FLAIR MRI.
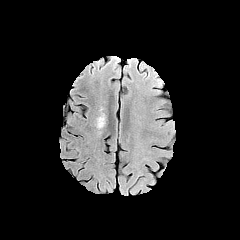
T1-weighted magnetic resonance.
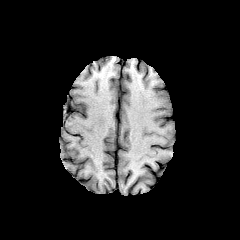
Post-contrast T1-weighted magnetic resonance.
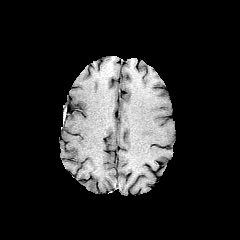
T2-weighted magnetic resonance.
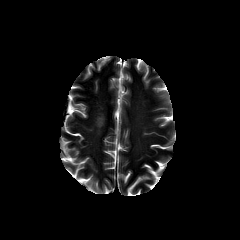
Head
The edema lies within 97,113,105,127.